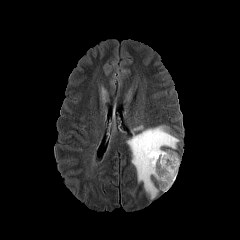
FLAIR magnetic resonance.
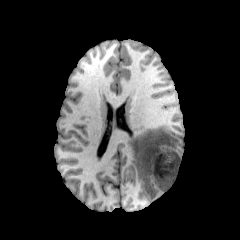
T1-weighted magnetic resonance of the same slice.
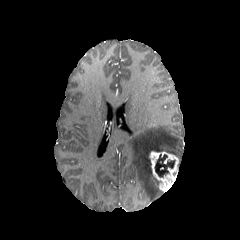
Post-contrast T1-weighted MRI.
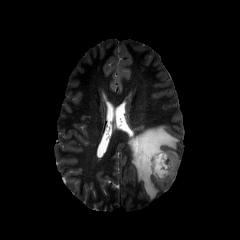
Same slice, T2-weighted MR image.
240x240 px. Head.
Enhancing tumor: (148, 151, 179, 191).
Non-enhancing tumor core: (151, 175, 161, 192), (154, 154, 175, 177).
Edema: (127, 125, 179, 199).